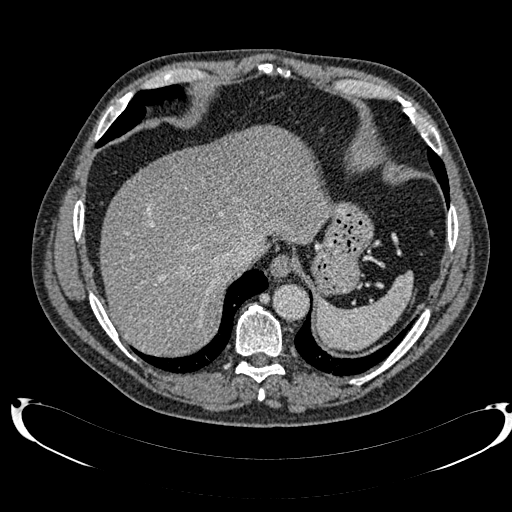

CT
liver: region(101, 126, 327, 356) | hepatic lesion: region(146, 135, 254, 223)